FLAIR MR image.
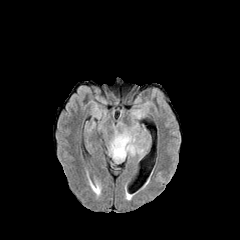
T1-weighted MRI.
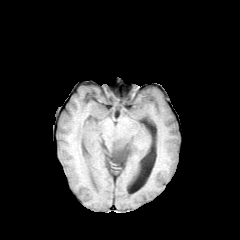
Post-contrast T1-weighted MR.
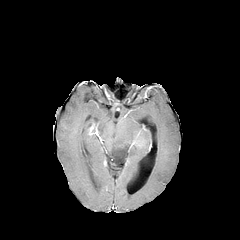
T2-weighted magnetic resonance.
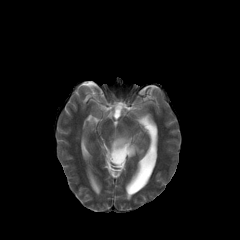
Brain, 240x240
{
  "edema": [
    "bbox(107, 121, 148, 164)"
  ]
}